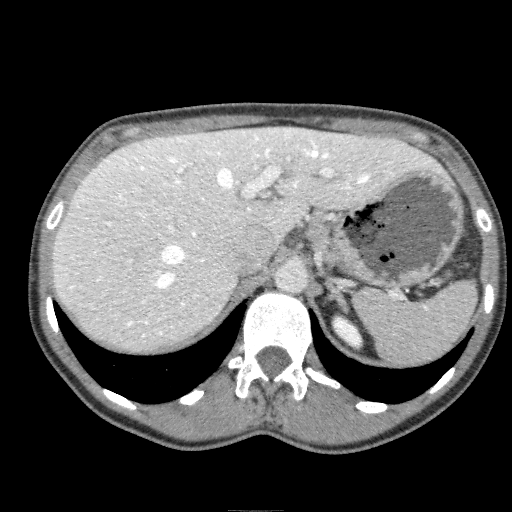 512x512 | CT scan slice | Liver
Segmented structures:
- kidney: (334, 318, 360, 345)
- liver: (52, 126, 452, 352)